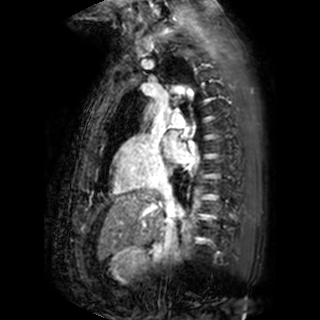 Cardiac; Magnetic resonance; Image size 320x320

The left atrium appears at box=[163, 131, 190, 162].